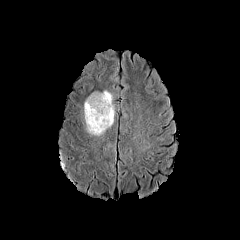
FLAIR magnetic resonance.
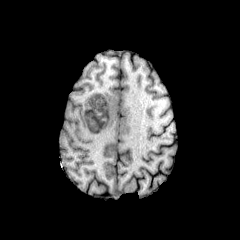
T1-weighted MR of the same slice.
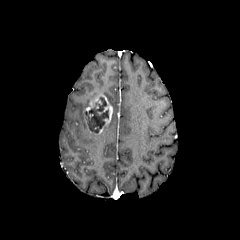
Same slice, post-contrast T1-weighted MR.
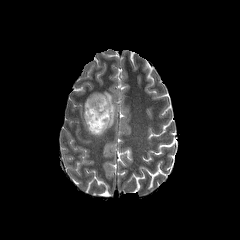
T2-weighted MR.
The enhancing tumor is located at 86, 95, 112, 119. The non-enhancing tumor core is at 84, 97, 109, 135. The edema lies within 83, 91, 115, 130.